CT scan slice | 512x512 px 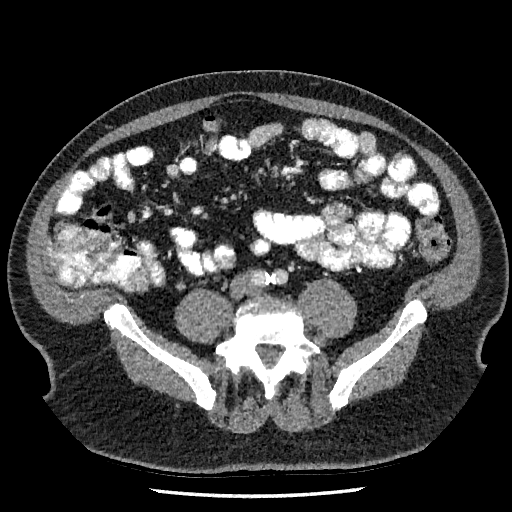

<segmentation>
  <liver>(47,239,52,258)</liver>
</segmentation>